FLAIR MR image.
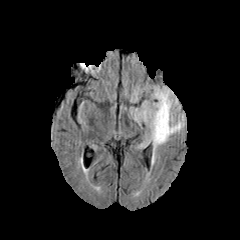
T1-weighted MRI.
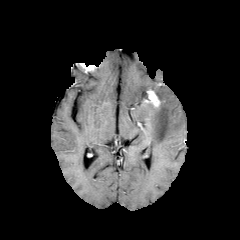
Post-contrast T1-weighted MR.
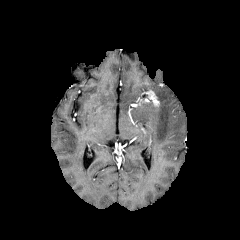
T2-weighted MR.
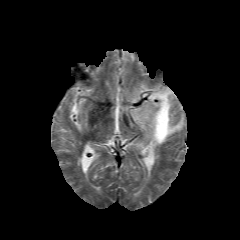
Image size 240x240.
edema:
  - {"x1": 130, "y1": 85, "x2": 184, "y2": 146}
enhancing_tumor:
  - {"x1": 145, "y1": 90, "x2": 160, "y2": 108}